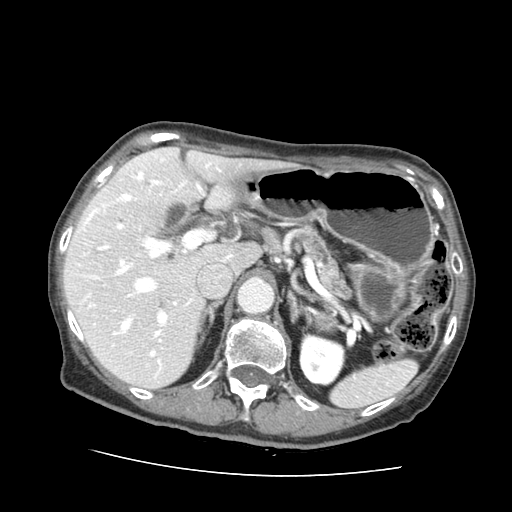 CT slice; Abdomen
{
  "pancreas": [
    "(298, 225, 353, 300)"
  ]
}